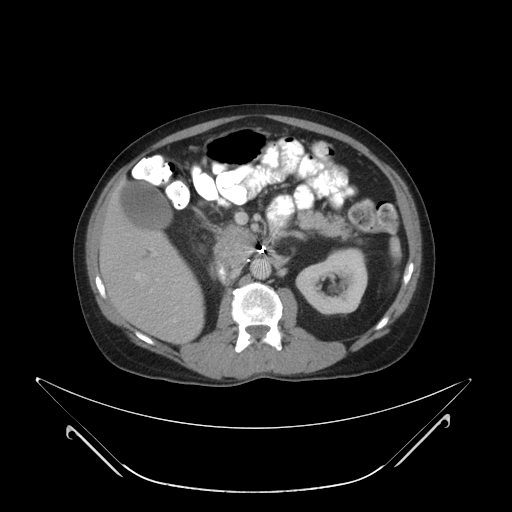
CT slice.

Pancreatic tumor: rect(216, 228, 250, 262).
Pancreas: rect(296, 210, 354, 241); rect(212, 223, 257, 270).